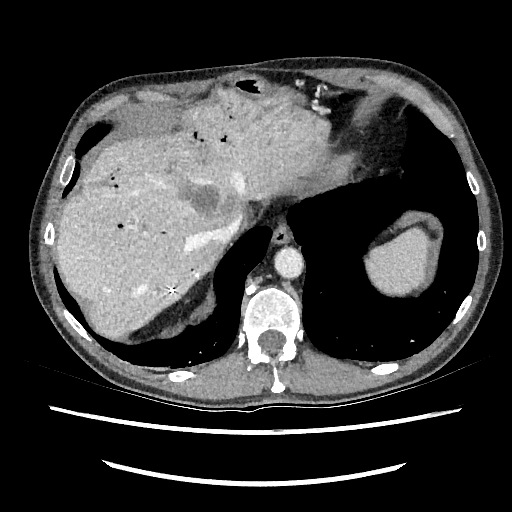
Liver, CT
Hepatic lesion: bounding box (166, 162, 176, 173), (181, 181, 222, 219).
Liver: bounding box (57, 88, 329, 336).